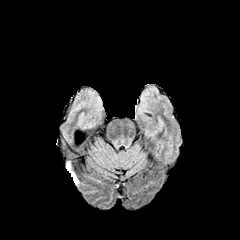
FLAIR MRI.
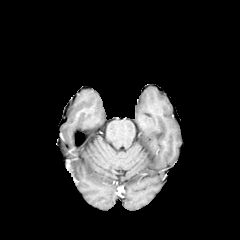
T1-weighted MR image.
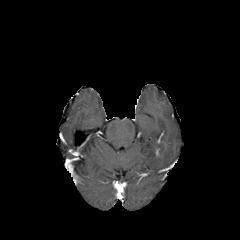
Post-contrast T1-weighted magnetic resonance.
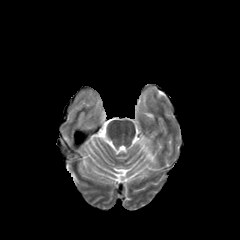
T2-weighted MR.
Brain
Findings:
• edema: 66 161 79 185